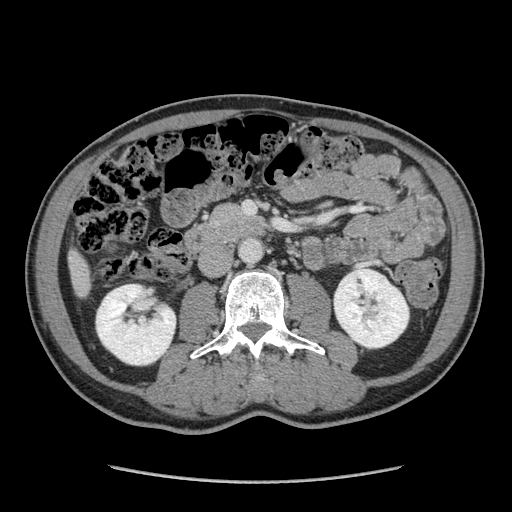
Computed tomography; Abdomen

<segmentation>
  <pancreas><box>213,203,246,228</box></pancreas>
</segmentation>